FLAIR magnetic resonance.
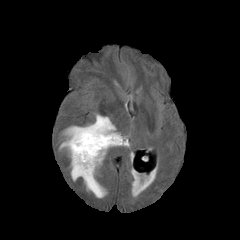
T1-weighted MRI.
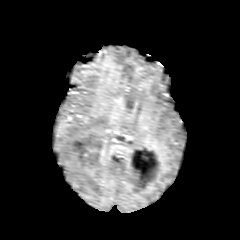
Post-contrast T1-weighted MR image.
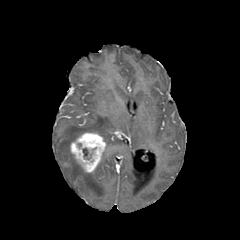
T2-weighted MR image.
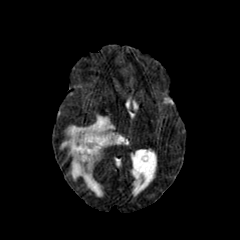
Brain
Segmented structures:
• edema: box=[60, 115, 129, 148]; box=[70, 156, 105, 197]
• enhancing tumor: box=[68, 131, 109, 174]